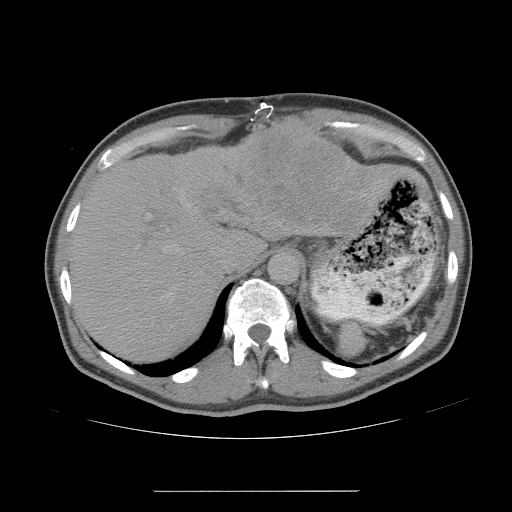
CT scan slice | 512x512 px | Abdomen
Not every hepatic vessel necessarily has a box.
Liver tumor: box=[199, 121, 372, 231].
Principal 15 of 16 hepatic vessel regions: box=[225, 217, 227, 219]; box=[195, 207, 197, 211]; box=[163, 292, 174, 299]; box=[230, 213, 237, 217]; box=[371, 201, 372, 204]; box=[200, 270, 201, 273]; box=[180, 196, 192, 212]; box=[174, 284, 178, 289]; box=[163, 246, 170, 252]; box=[188, 248, 198, 256]; box=[244, 219, 248, 223]; box=[220, 209, 223, 213]; box=[145, 213, 151, 220]; box=[192, 218, 194, 220]; box=[176, 248, 183, 254].